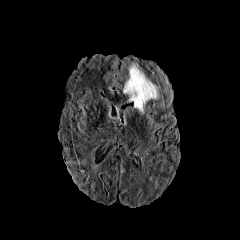
FLAIR MR image.
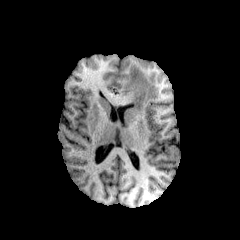
Same slice, T1-weighted MR.
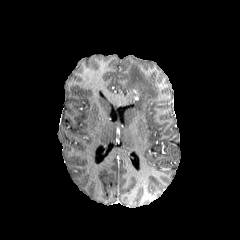
Same slice, post-contrast T1-weighted magnetic resonance.
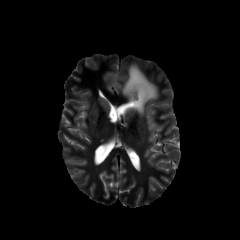
T2-weighted MR.
Brain
The enhancing tumor is bounded by {"x1": 127, "y1": 88, "x2": 140, "y2": 100}. The edema lies within {"x1": 123, "y1": 65, "x2": 158, "y2": 114}.